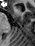
MRI, Hippocampus
Annotated regions:
* anterior hippocampus: 16 6 20 8